Slice 6 of 42 | MRI | Field of view 38x50 mm | Hippocampus 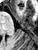

anterior hippocampus: [19,7,22,9]